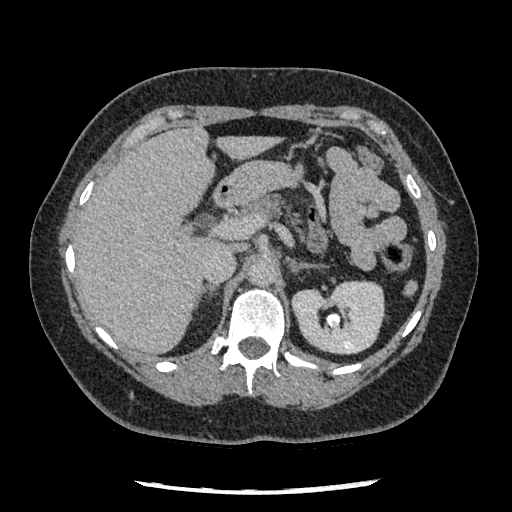 CT scan slice
Pancreas = left=244, top=194, right=300, bottom=229.